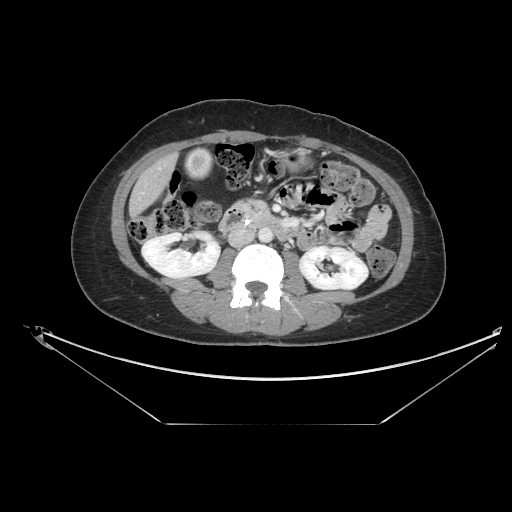 Image size 512x512; Computed tomography
pancreas: 235:198:272:227